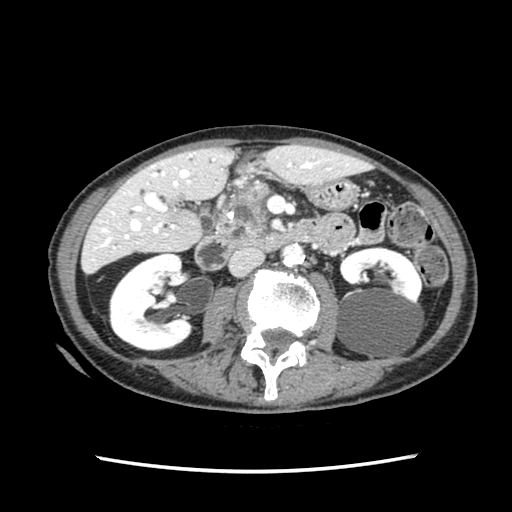
CT. • pancreas: left=221, top=184, right=270, bottom=238
• pancreatic tumor: left=234, top=202, right=257, bottom=227